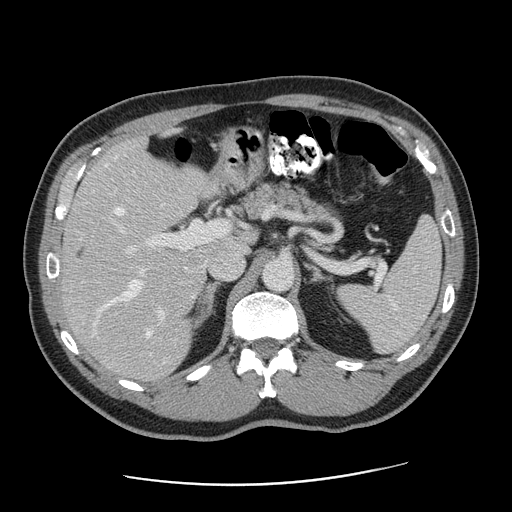

Liver | CT
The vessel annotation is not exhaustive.
11 hepatic vessel regions appear at 185, 267, 187, 268; 202, 244, 247, 278; 147, 331, 151, 336; 116, 208, 123, 214; 99, 280, 140, 313; 106, 164, 108, 165; 159, 310, 165, 317; 127, 247, 133, 252; 95, 326, 95, 329; 145, 220, 229, 250; 141, 267, 145, 271. The liver tumor is bounded by 73, 243, 88, 260.